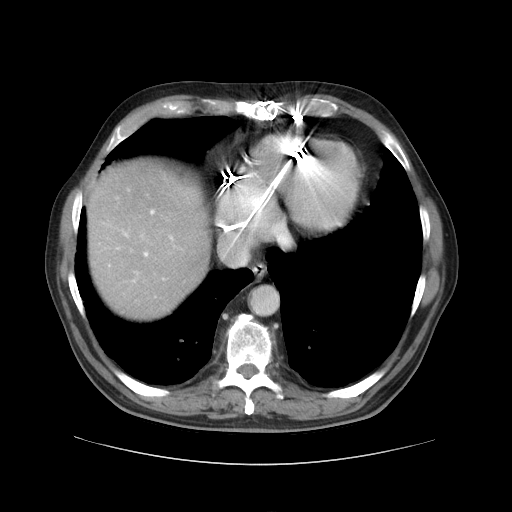
CT scan slice

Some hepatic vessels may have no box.
2 hepatic vessel regions are located at bbox(143, 252, 147, 256); bbox(150, 209, 154, 213).